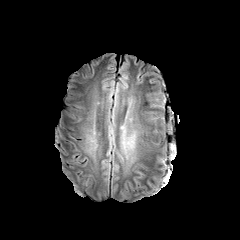
FLAIR MRI.
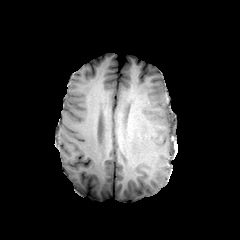
Same slice, T1-weighted MR.
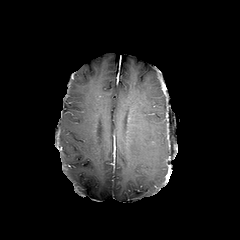
Same slice, post-contrast T1-weighted MRI.
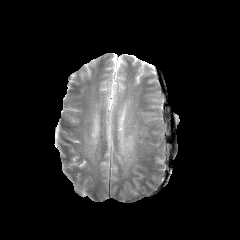
Same slice, T2-weighted MRI.
240x240
- edema: left=120, top=125, right=135, bottom=156